CT scan slice; Field of view 425x425 mm; Slice 37/49; Liver 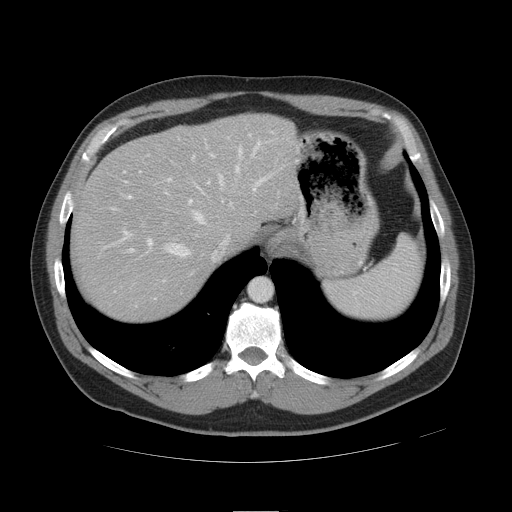
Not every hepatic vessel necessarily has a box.
hepatic_vessel:
  - 249 134 250 135
  - 192 155 194 159
  - 194 212 204 223
  - 128 196 131 198
  - 253 175 270 190
  - 148 239 152 245
  - 167 243 189 256
  - 210 154 214 156
  - 219 175 223 189
  - 238 147 242 157
  - 189 200 191 202
  - 236 166 239 171